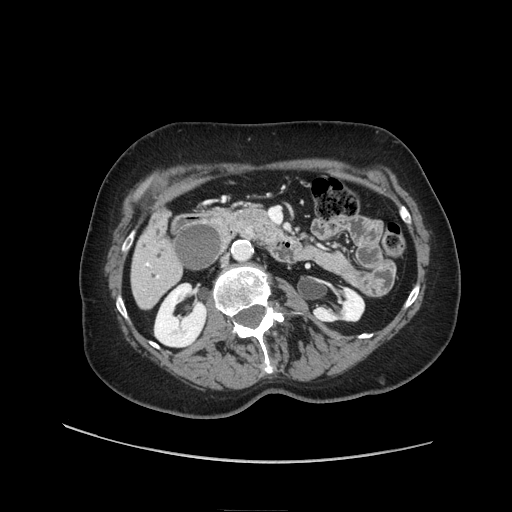

Image size 512x512. Computed tomography.
Pancreas — (x1=230, y1=208, x2=271, y2=239).
Pancreatic tumor — (x1=255, y1=222, x2=281, y2=244).